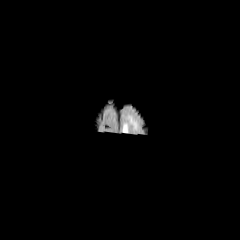
FLAIR MR.
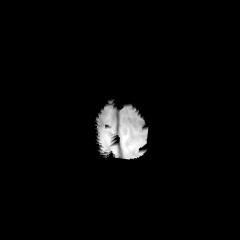
Same slice, T1-weighted MR.
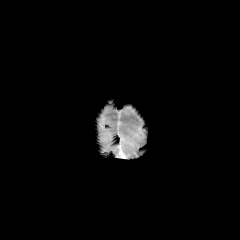
Post-contrast T1-weighted magnetic resonance.
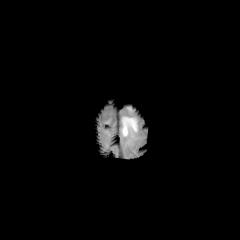
T2-weighted magnetic resonance.
Segmented structures:
* edema: x1=122, y1=116, x2=138, y2=135